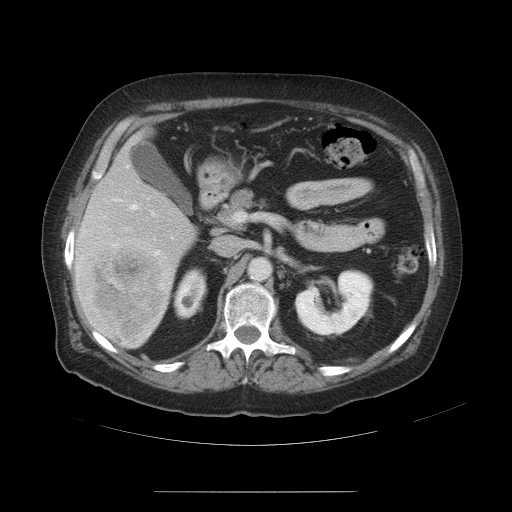
CT image. 512x512. Abdomen.

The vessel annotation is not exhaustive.
<segmentation>
  <hepatic_vessel>[126, 166, 128, 167], [113, 198, 120, 201], [150, 210, 154, 216], [76, 253, 83, 258], [154, 237, 155, 239], [148, 197, 149, 199], [82, 229, 85, 231], [128, 203, 137, 209], [156, 250, 159, 253]</hepatic_vessel>
  <liver_tumor>[77, 241, 171, 348]</liver_tumor>
</segmentation>